CT image

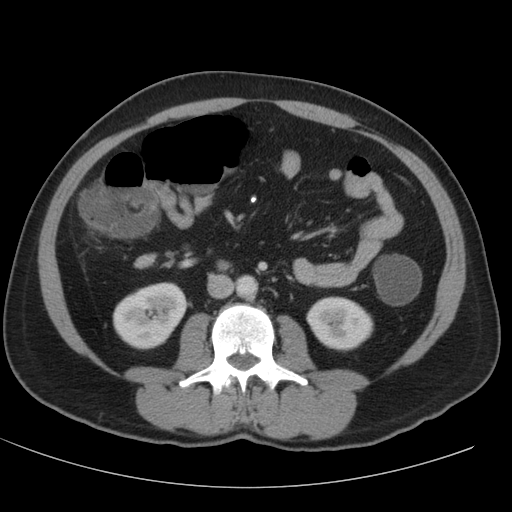

- kidney: <bbox>113, 283, 186, 348</bbox>, <bbox>307, 297, 372, 349</bbox>